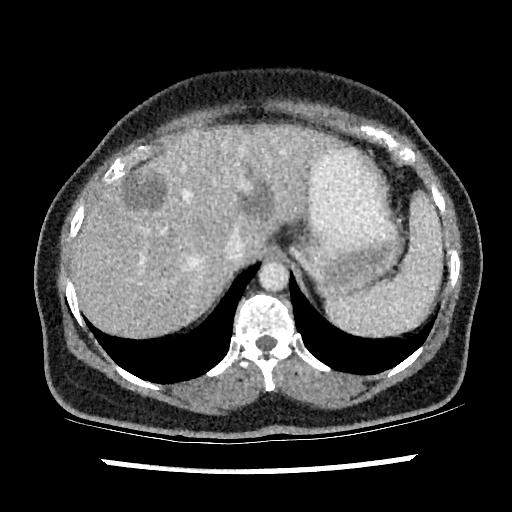
512x512. CT image. The liver is at (72, 127, 338, 336). 2 liver lesion regions are located at (121, 173, 165, 209), (237, 182, 272, 214).